FLAIR MR image.
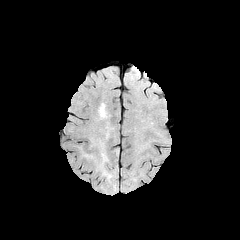
T1-weighted MR.
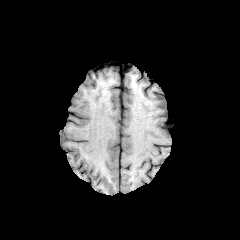
Post-contrast T1-weighted MRI.
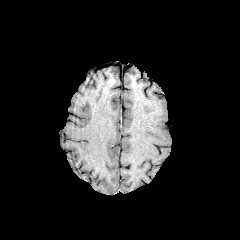
T2-weighted magnetic resonance.
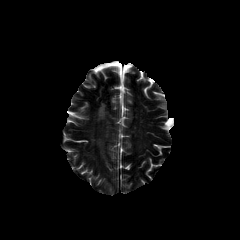
Head
{"edema": ["region(99, 105, 106, 117)"]}